Computed tomography 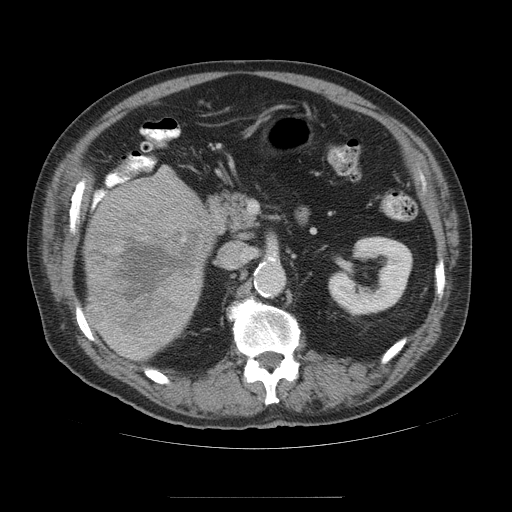

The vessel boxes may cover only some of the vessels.
{"liver_tumor": ["rect(85, 175, 212, 340)"]}